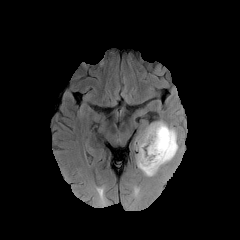
FLAIR MR.
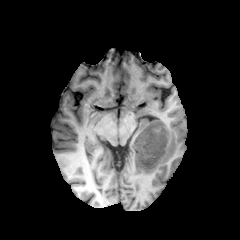
Same slice, T1-weighted MR.
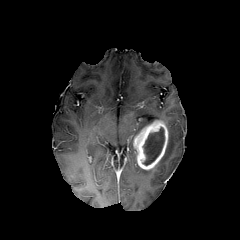
Post-contrast T1-weighted MR.
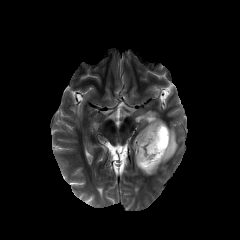
T2-weighted MRI.
The non-enhancing tumor core lies within {"x1": 143, "y1": 127, "x2": 164, "y2": 165}. The enhancing tumor is at {"x1": 133, "y1": 120, "x2": 168, "y2": 170}. The edema is at {"x1": 135, "y1": 119, "x2": 179, "y2": 176}.